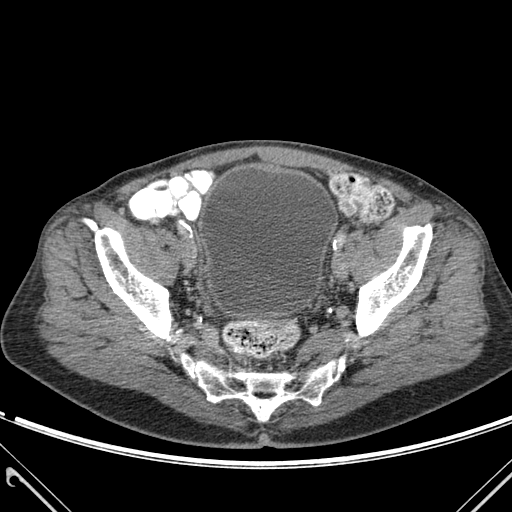
CT
Annotated regions:
- urinary bladder: [x1=202, y1=168, x2=335, y2=314]
- bone: [x1=84, y1=219, x2=171, y2=340], [x1=181, y1=354, x2=344, y2=421], [x1=356, y1=224, x2=432, y2=336]